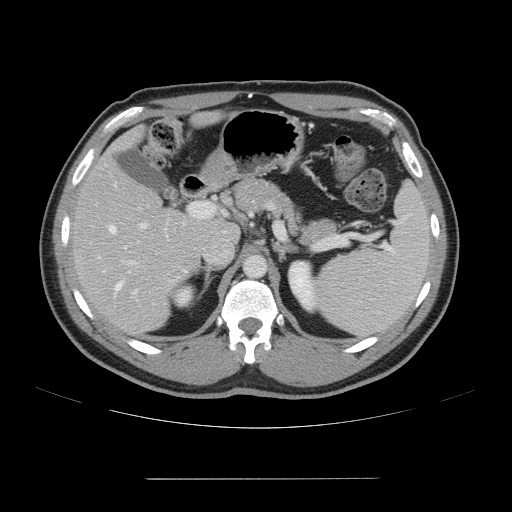
CT image, 512x512 px, Abdomen
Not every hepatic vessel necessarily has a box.
8 hepatic vessel regions are located at (124,246,126,248), (139,223,146,228), (109,226,115,232), (132,289,137,295), (114,282,122,295), (128,271,129,272), (114,183,116,186), (122,260,135,264).